FLAIR magnetic resonance.
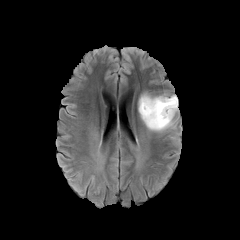
T1-weighted MR.
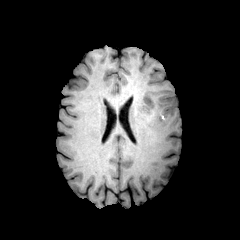
Post-contrast T1-weighted MR.
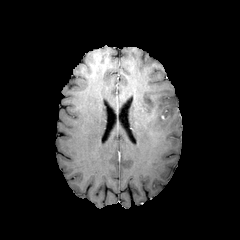
T2-weighted MR.
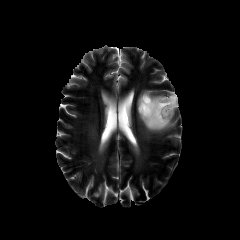
Edema — bbox(137, 91, 178, 133).
Non-enhancing tumor core — bbox(138, 99, 170, 121).